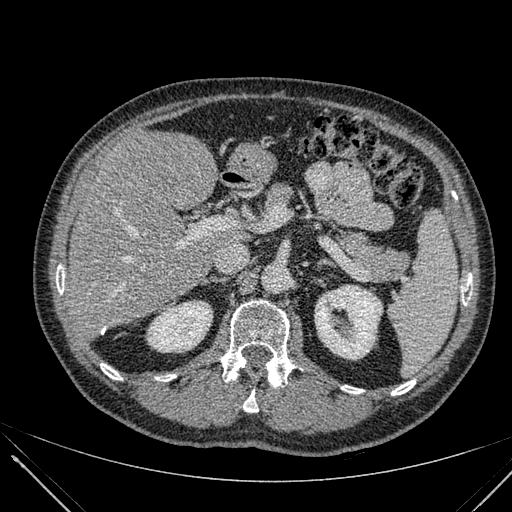
CT image
Kidney at (148,301,212,351), (315,285,382,359).
Liver at (67,129,249,335), (242,148,277,180).